512x512 px. CT slice. 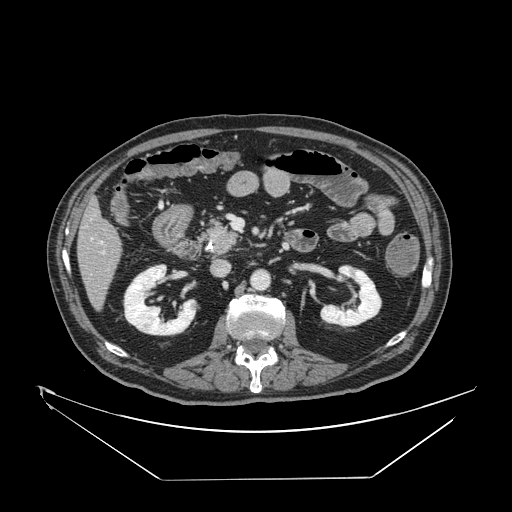 pancreatic tumor: (211, 228, 236, 253) | pancreas: (195, 216, 242, 258)